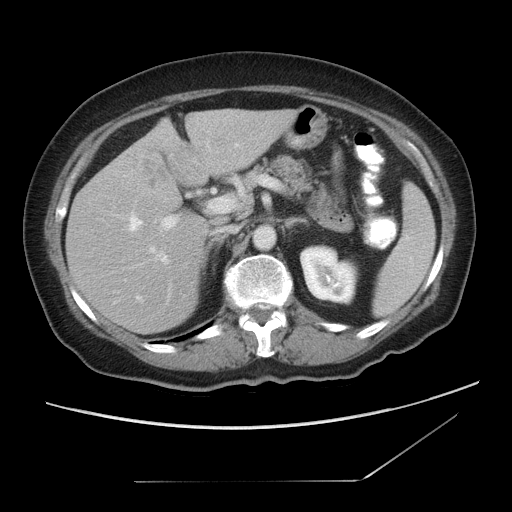
Abdomen; CT slice; Image size 512x512
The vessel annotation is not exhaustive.
The liver tumor is at (143, 156, 163, 182). 6 hepatic vessel regions appear at (129, 215, 142, 231), (162, 217, 176, 228), (151, 248, 154, 252), (137, 296, 142, 301), (159, 253, 165, 259), (209, 197, 233, 212).